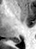

MR | Hippocampus
Posterior hippocampus: rect(13, 38, 20, 43).